FLAIR MR.
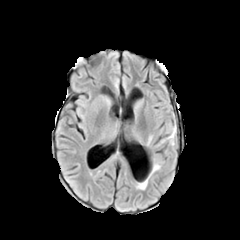
T1-weighted MRI.
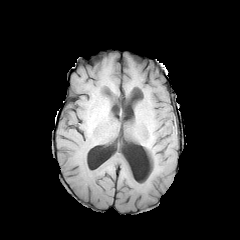
Post-contrast T1-weighted MR.
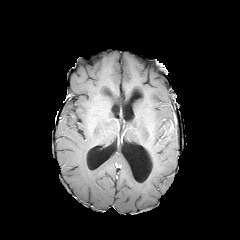
T2-weighted MRI.
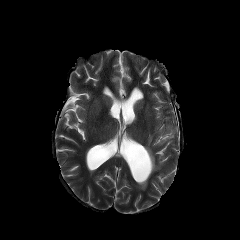
Image size 240x240.
Edema at (left=136, top=158, right=161, bottom=189), (left=160, top=122, right=176, bottom=143).